Slice 23/30, Field of view 34x49 mm, Image size 34x49, MR image

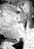
The posterior hippocampus is at <bbox>8, 38, 17, 42</bbox>.